Computed tomography | 512x512 px | Slice index 452

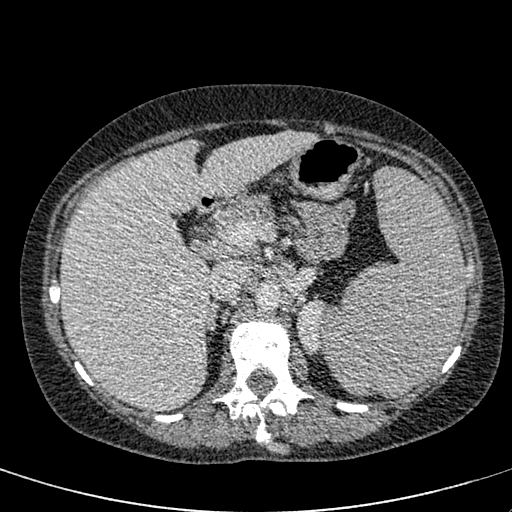

* kidney: rect(297, 301, 323, 351)
* liver: rect(61, 133, 317, 410)